CT slice; Slice 244/574 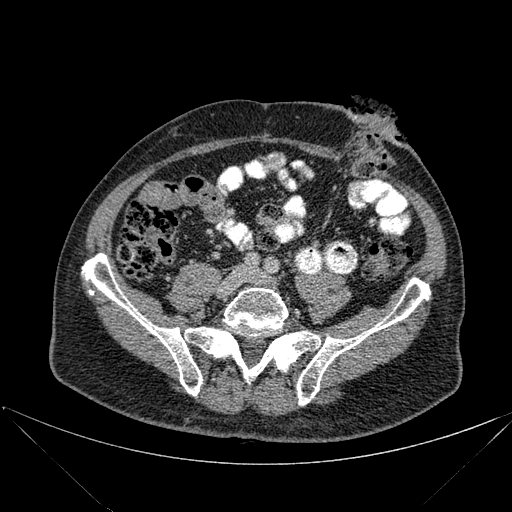 2 bone regions appear at box=[82, 253, 430, 405]; box=[223, 288, 288, 336].